Medial temporal lobe; Slice 19/42; MR
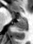

The posterior hippocampus appears at <box>15,20,26,31</box>. The anterior hippocampus appears at <box>17,17,26,19</box>.